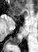
Medial temporal lobe | MR

Annotated regions:
* anterior hippocampus: (left=15, top=18, right=16, bottom=20)
* posterior hippocampus: (left=10, top=35, right=22, bottom=44)